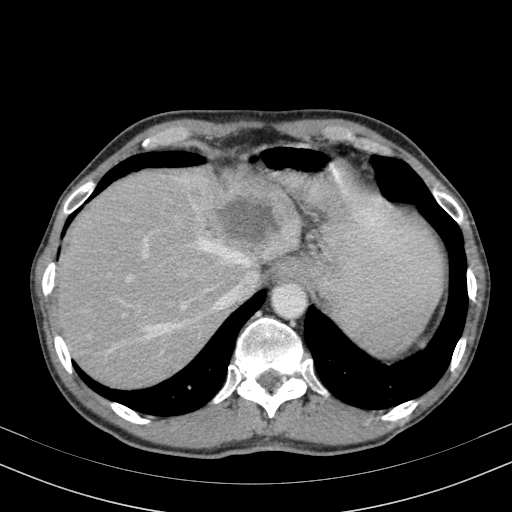 CT scan slice.
Hepatic lesion — [x1=216, y1=199, x2=280, y2=241].
Liver — [x1=57, y1=157, x2=299, y2=389].